FLAIR MR.
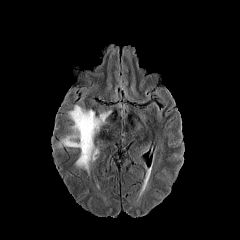
T1-weighted MR.
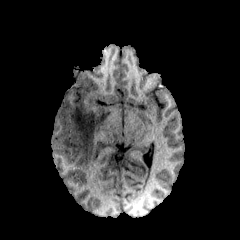
Post-contrast T1-weighted MRI.
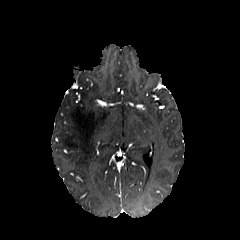
T2-weighted MRI.
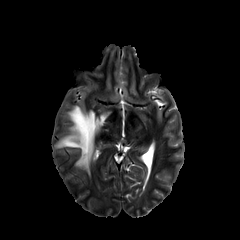
Annotated regions:
- edema: [57,105,110,174]